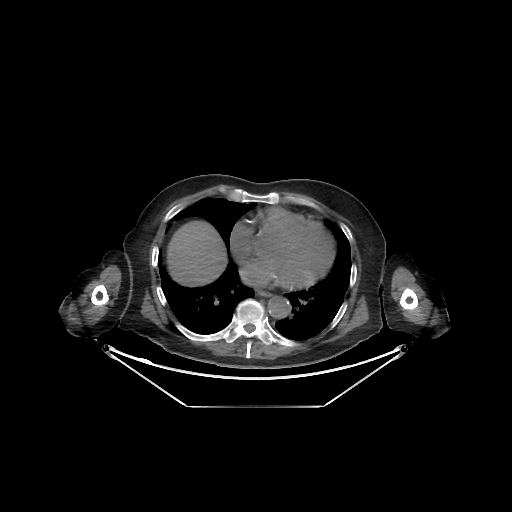

Image size 512x512 | CT | Liver
Annotated regions:
* liver: [168, 222, 226, 285]
* bone: [165, 211, 174, 220], [239, 190, 278, 203], [350, 266, 356, 285], [152, 247, 158, 266], [177, 300, 295, 357], [332, 305, 346, 326], [157, 287, 165, 304], [400, 288, 417, 309], [91, 285, 108, 305]
* lung: [275, 218, 351, 340], [158, 197, 256, 334]